Medial temporal lobe, Slice 12/35, MRI, Image size 33x47 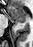

{
  "posterior_hippocampus": [
    "17,21,25,23"
  ],
  "anterior_hippocampus": [
    "8,6,26,20"
  ]
}